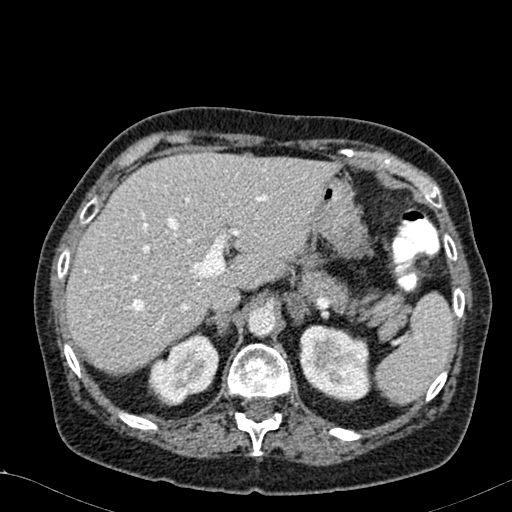

512x512; CT slice
The liver is bounded by (left=66, top=153, right=338, bottom=372). 2 kidney regions are located at (left=149, top=335, right=218, bottom=403), (left=300, top=326, right=369, bottom=399).